240x240
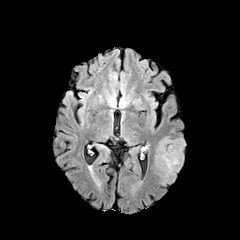
FLAIR MRI.
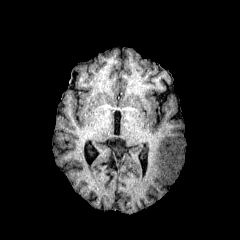
Same slice, T1-weighted MRI.
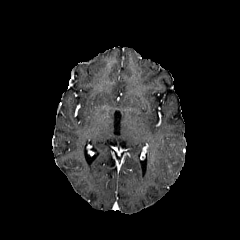
Post-contrast T1-weighted magnetic resonance.
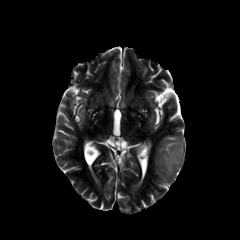
T2-weighted magnetic resonance.
{"non-enhancing_tumor_core": ["<bbox>160, 140, 184, 178</bbox>"], "edema": ["<bbox>152, 136, 185, 186</bbox>", "<bbox>176, 157, 183, 171</bbox>"]}